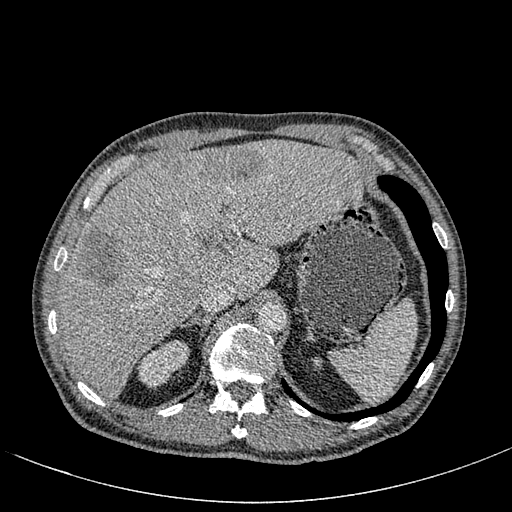
CT slice. Image size 512x512. Abdomen.
Kidney: left=139, top=340, right=188, bottom=386.
Focal liver lesion: left=202, top=148, right=262, bottom=182; left=80, top=227, right=124, bottom=285; left=164, top=159, right=180, bottom=172; left=201, top=228, right=241, bottom=257.
Liver: left=58, top=140, right=364, bottom=397.